512x512 px | Computed tomography
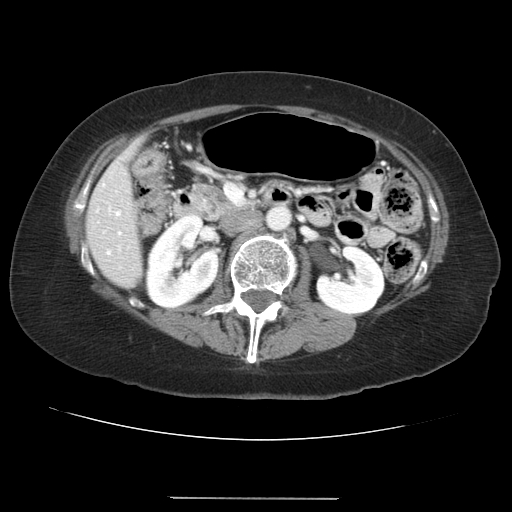
{"colon_tumor": ["131:149:167:235"]}